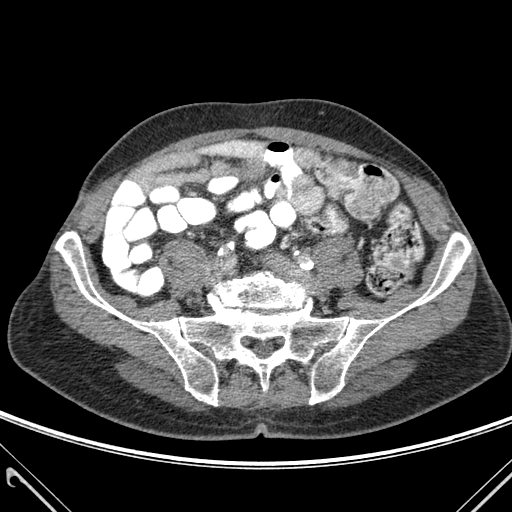
CT. 512x512 px.

The bone is bounded by left=55, top=232, right=470, bottom=405.